Slice 317 of 536 | CT slice | Field of view 700 mm wide, 3.27 mm slice spacing 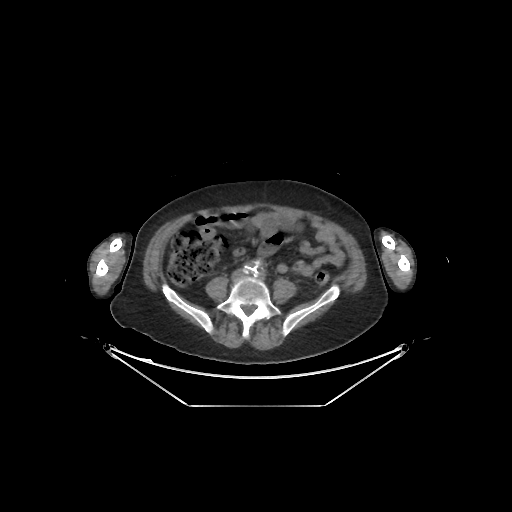
bone:
  - {"x1": 96, "y1": 238, "x2": 121, "y2": 276}
  - {"x1": 382, "y1": 235, "x2": 395, "y2": 250}
  - {"x1": 398, "y1": 254, "x2": 409, "y2": 272}
  - {"x1": 282, "y1": 285, "x2": 339, "y2": 335}
  - {"x1": 163, "y1": 285, "x2": 212, "y2": 332}
  - {"x1": 218, "y1": 267, "x2": 277, "y2": 337}